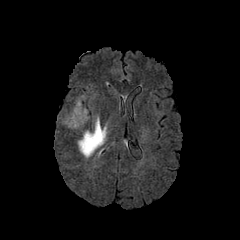
FLAIR MR.
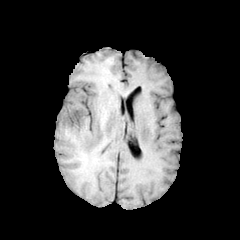
Same slice, T1-weighted MRI.
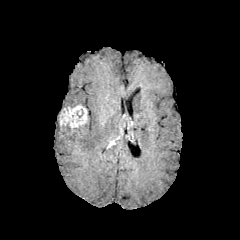
Same slice, post-contrast T1-weighted MR.
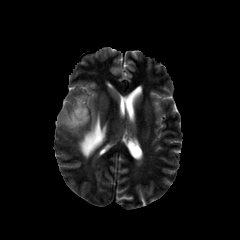
T2-weighted magnetic resonance.
Image size 240x240
The enhancing tumor is located at rect(59, 105, 87, 127). The edema lies within rect(77, 114, 107, 158).